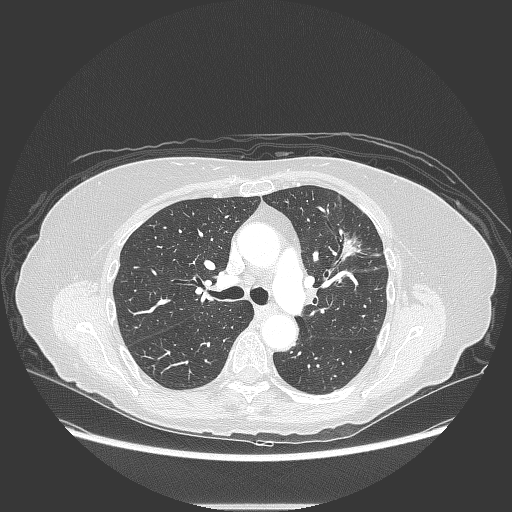
Image size 512x512. CT image.
Lung tumor: bounding box region(338, 228, 363, 261).